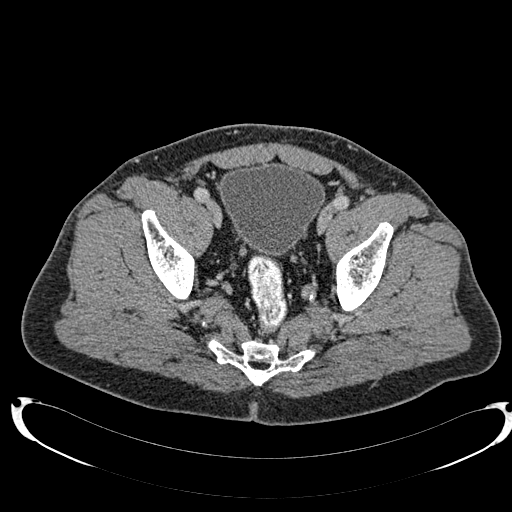

CT slice | Lower abdomen
Urinary bladder at box(219, 161, 325, 258).